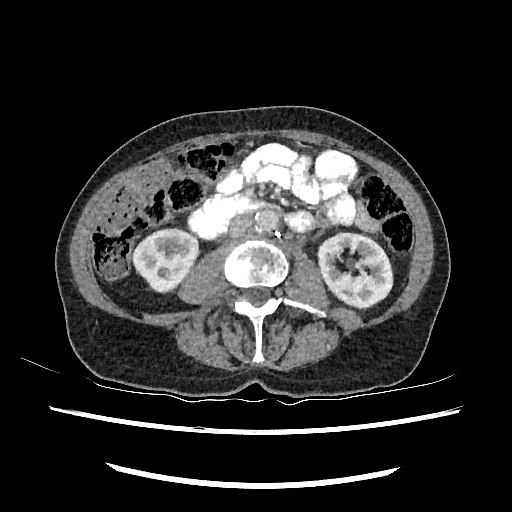 CT scan slice | 512x512 px | Abdomen

Kidney: bounding box 319:231:391:306, 133:228:197:290.